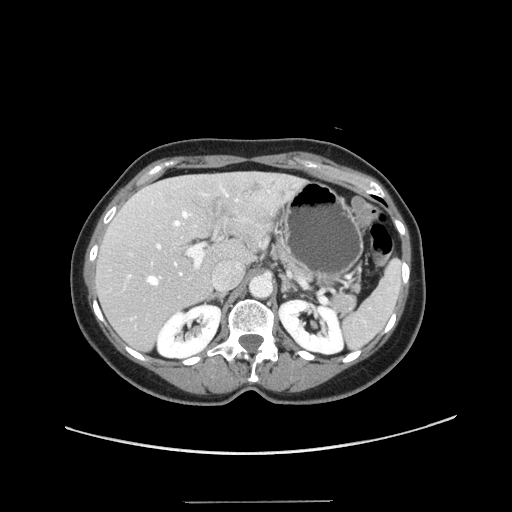
CT scan slice.

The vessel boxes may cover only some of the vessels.
Hepatic vessel = left=211, top=262, right=241, bottom=288; left=175, top=262, right=176, bottom=264; left=157, top=244, right=160, bottom=247; left=183, top=211, right=189, bottom=216; left=174, top=221, right=179, bottom=225; left=188, top=243, right=204, bottom=265; left=147, top=276, right=160, bottom=284.